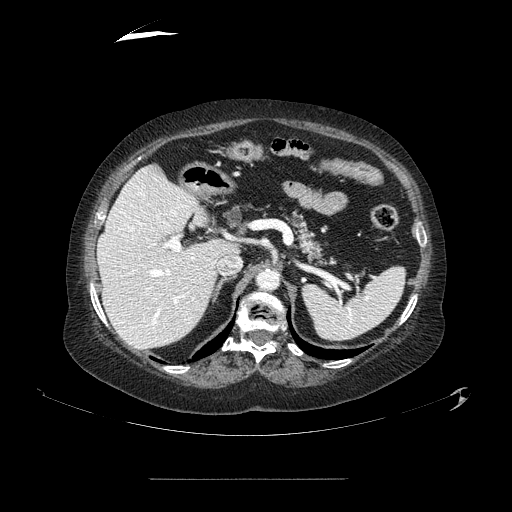
Computed tomography | Abdomen
2 pancreas regions appear at rect(286, 208, 338, 266); rect(224, 204, 255, 227).